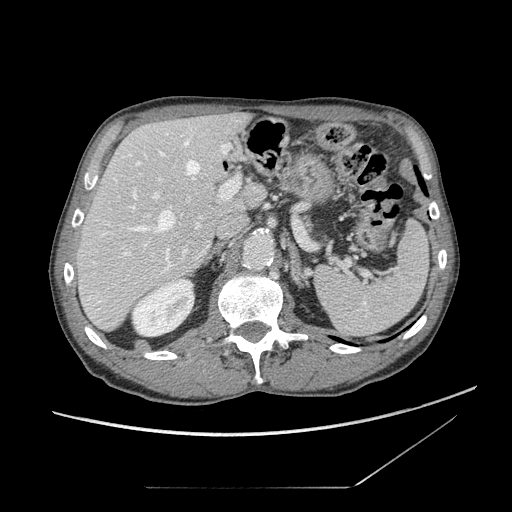
CT scan slice; Abdomen; 512x512 px
<segmentation>
  <pancreas>305:216:312:231</pancreas>
</segmentation>